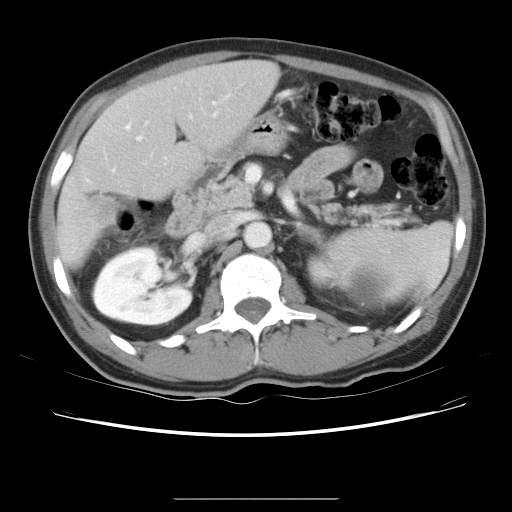 CT scan slice. Liver.
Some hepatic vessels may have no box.
8 hepatic vessel regions are located at l=213, t=112, r=216, b=116; l=213, t=101, r=217, b=105; l=125, t=124, r=130, b=129; l=137, t=135, r=142, b=139; l=85, t=178, r=89, b=182; l=111, t=168, r=115, b=171; l=189, t=114, r=192, b=117; l=225, t=93, r=229, b=98.